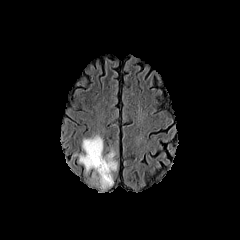
FLAIR MRI.
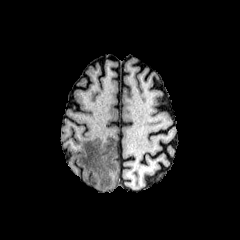
T1-weighted MR.
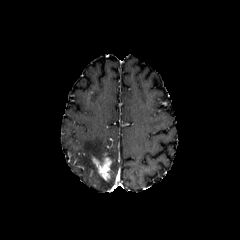
Post-contrast T1-weighted MRI of the same slice.
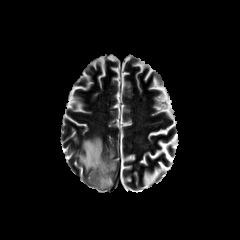
T2-weighted MR image of the same slice.
240x240
Enhancing tumor — (92, 157, 111, 180).
Edema — (110, 161, 117, 172), (79, 136, 114, 189).